CT scan slice | Image size 512x512 | Abdomen | Image width 429 mm

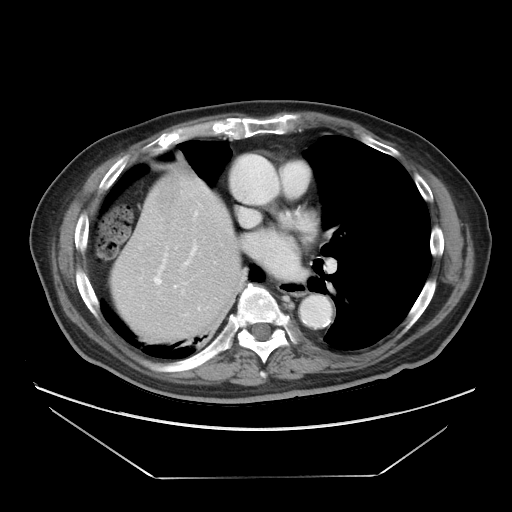 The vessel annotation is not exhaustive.
{"hepatic_vessel": ["165:254:166:256", "153:258:165:284", "184:252:192:265", "174:285:176:287"]}